CT scan slice. Chest. Field of view 395x395 mm. 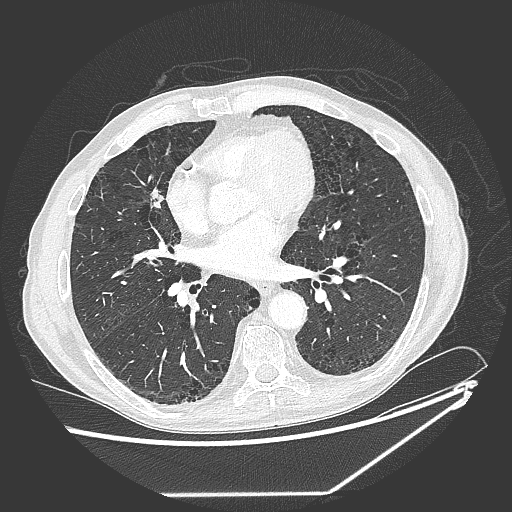 Lung tumor at l=150, t=185, r=165, b=211.